Slice 81 of 155 | Head
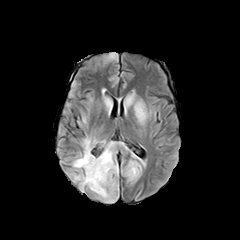
FLAIR MRI.
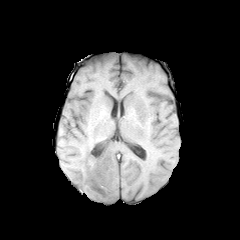
T1-weighted MR.
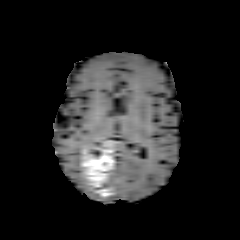
Same slice, post-contrast T1-weighted MRI.
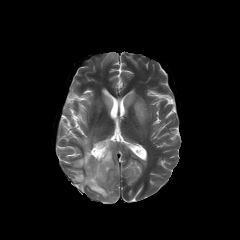
Same slice, T2-weighted magnetic resonance.
enhancing tumor: region(82, 141, 113, 196) | non-enhancing tumor core: region(90, 141, 105, 159); region(100, 178, 111, 192) | edema: region(73, 154, 83, 167); region(73, 171, 87, 191); region(81, 136, 101, 151)